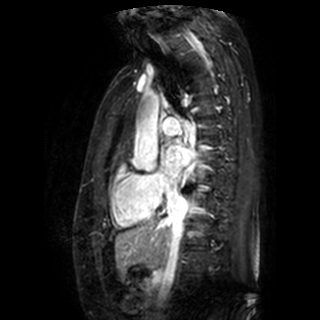 MRI | 320x320 px
left atrium: bbox=[164, 145, 193, 178]